Slice index 195. Computed tomography. Image size 512x512.
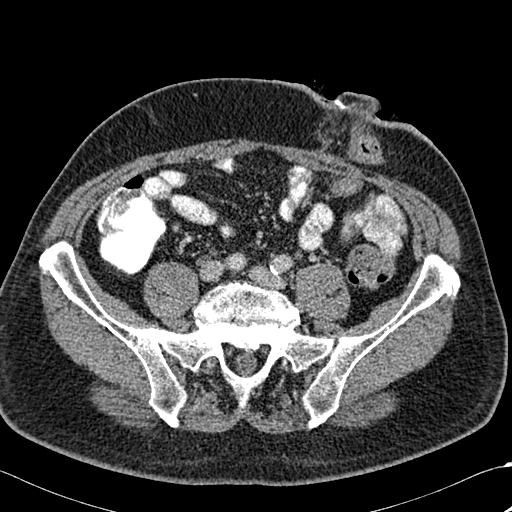
Bone: <box>40,241,459,427</box>.